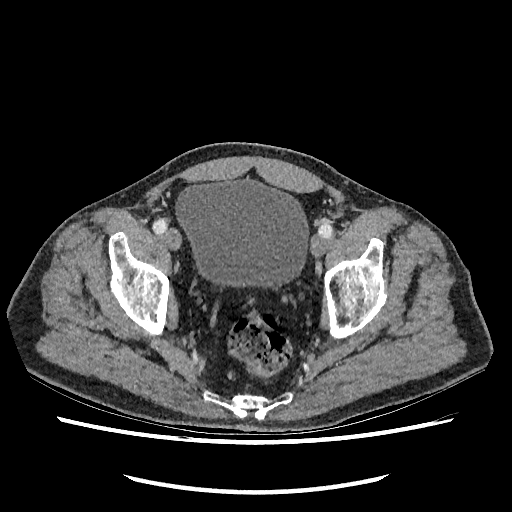

Computed tomography; Lower abdomen
• urinary bladder: (176,178,308,286)